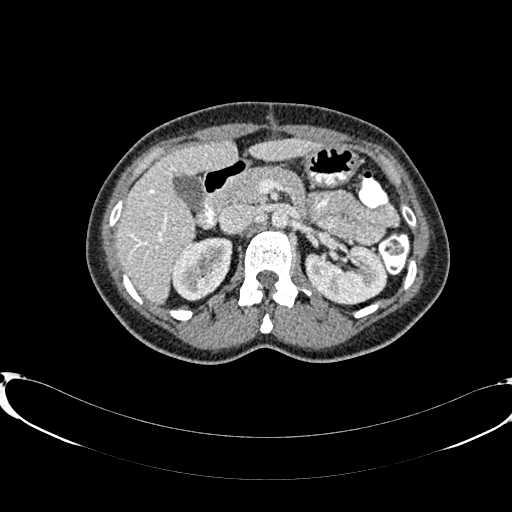

512x512; CT scan slice
liver: 116:140:236:303, 250:139:316:159 | kidney: 307:245:385:302, 173:239:230:299